CT scan slice 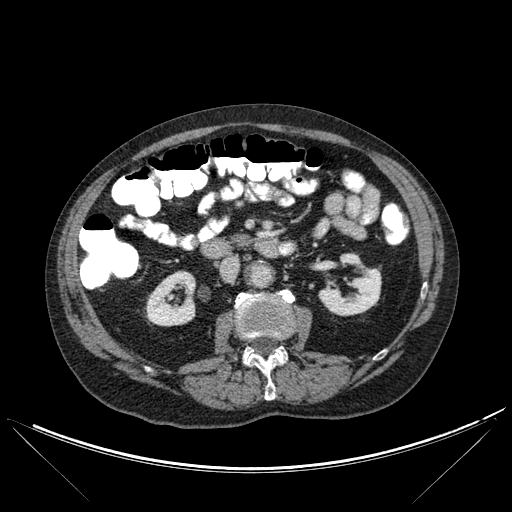

{"kidney": ["bbox(319, 268, 380, 315)", "bbox(146, 271, 195, 325)", "bbox(340, 253, 363, 267)"], "bone": ["bbox(235, 290, 294, 338)", "bbox(243, 346, 287, 399)"]}